Field of view 240 mm wide, 1.00 mm slice spacing | Head | Slice index 88
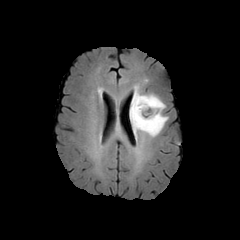
FLAIR MR image.
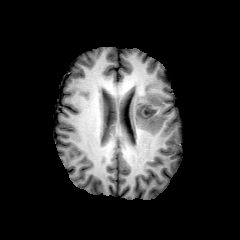
Same slice, T1-weighted MRI.
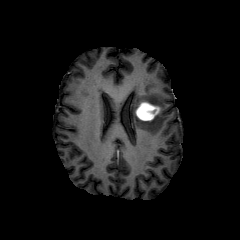
Post-contrast T1-weighted MR.
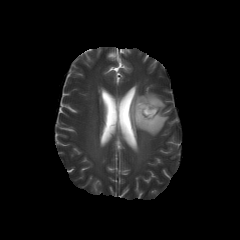
T2-weighted MR of the same slice.
<segmentation>
  <enhancing_tumor>135,101,160,121</enhancing_tumor>
  <edema>130,85,168,140</edema>
</segmentation>